FLAIR magnetic resonance.
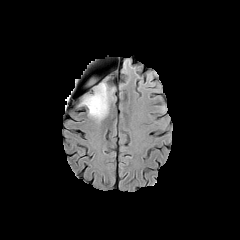
T1-weighted magnetic resonance.
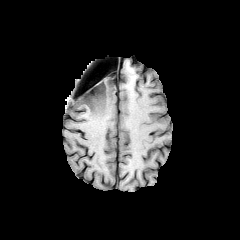
Post-contrast T1-weighted MR.
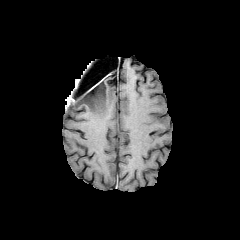
T2-weighted MR image.
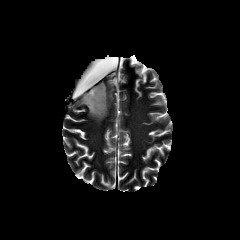
- non-enhancing tumor core: (84, 84, 103, 99)
- edema: (80, 82, 113, 122)